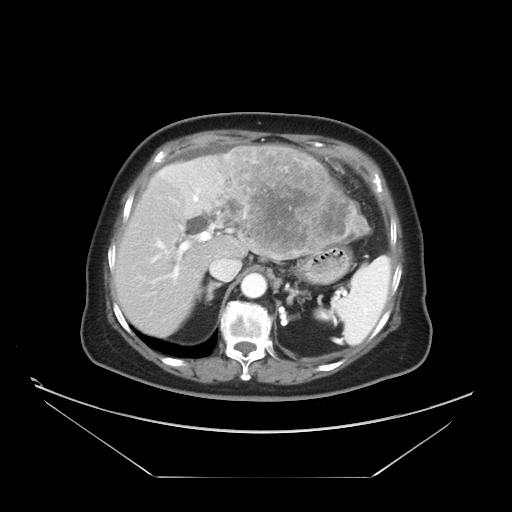 Computed tomography; Abdomen
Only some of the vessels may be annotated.
{"hepatic_vessel": ["<bbox>211, 260, 222, 275</bbox>", "<bbox>164, 266, 178, 281</bbox>", "<bbox>152, 256, 157, 260</bbox>", "<bbox>194, 197, 197, 200</bbox>", "<bbox>156, 240, 163, 248</bbox>", "<bbox>177, 242, 188, 258</bbox>"], "liver_tumor": ["<bbox>218, 145, 369, 259</bbox>"]}